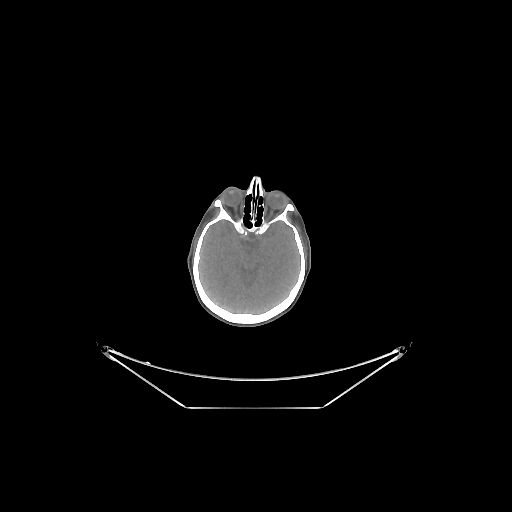 Brain | CT image
Bone = (193, 199, 304, 323), (255, 180, 263, 195), (246, 181, 253, 194).
Brain = (198, 219, 300, 314).